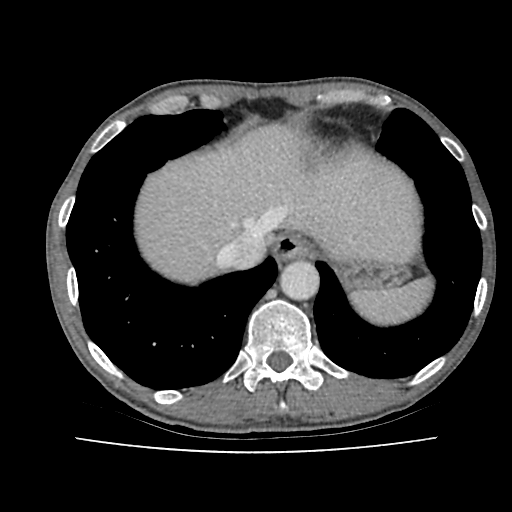
512x512 | Liver | CT slice

Liver: bounding box 136,127,421,281.